CT scan slice
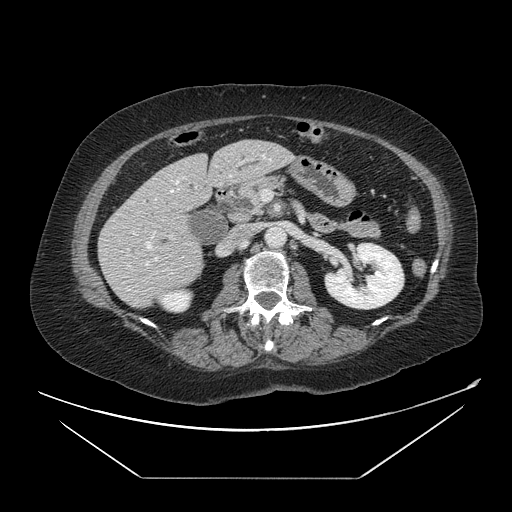 The pancreas is at left=241, top=177, right=284, bottom=214.